Magnetic resonance; Slice index 13

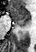
The anterior hippocampus is at x1=7 y1=5 x2=29 y2=22. The posterior hippocampus is at x1=16 y1=23 x2=26 y2=26.